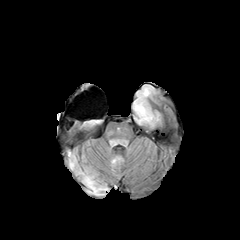
FLAIR MR image.
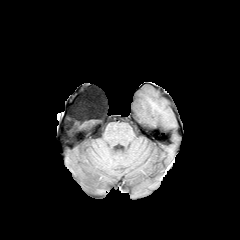
Same slice, T1-weighted magnetic resonance.
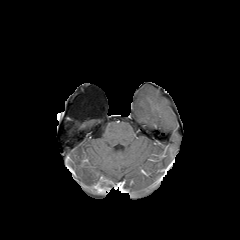
Post-contrast T1-weighted MRI.
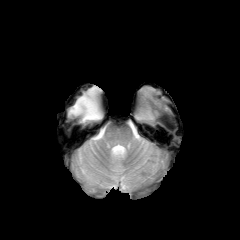
Same slice, T2-weighted MR image.
Brain
* non-enhancing tumor core: (92, 182, 107, 191)
* edema: (138, 106, 152, 121), (70, 156, 99, 189)